Image size 512x512; Pelvis; Computed tomography 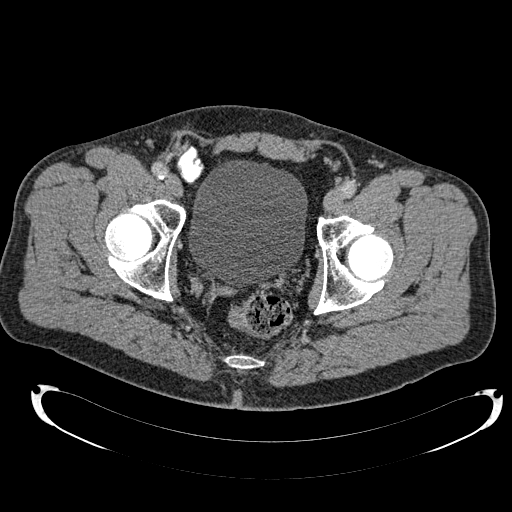

Urinary bladder at [188, 160, 307, 286].